Abdomen. CT.
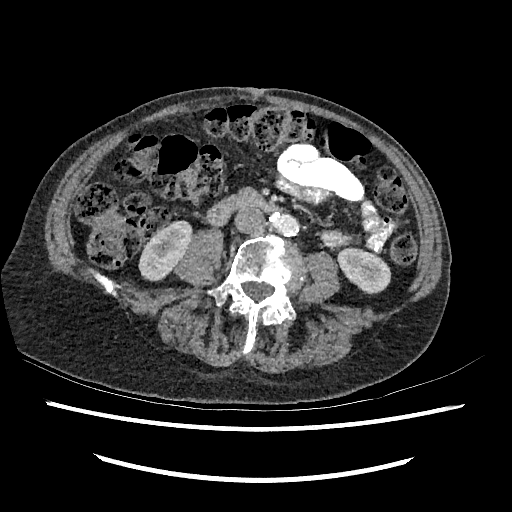 2 kidney regions are located at x1=338 y1=249 x2=390 y2=292, x1=140 y1=223 x2=192 y2=279.